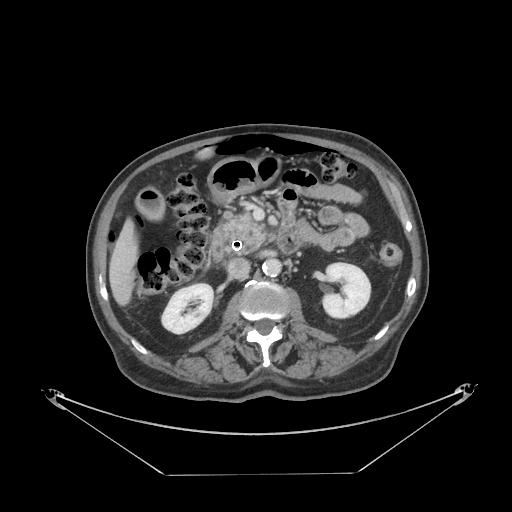 CT scan slice.
The pancreas lies within [x1=224, y1=214, x2=264, y2=254].